512x512; Computed tomography

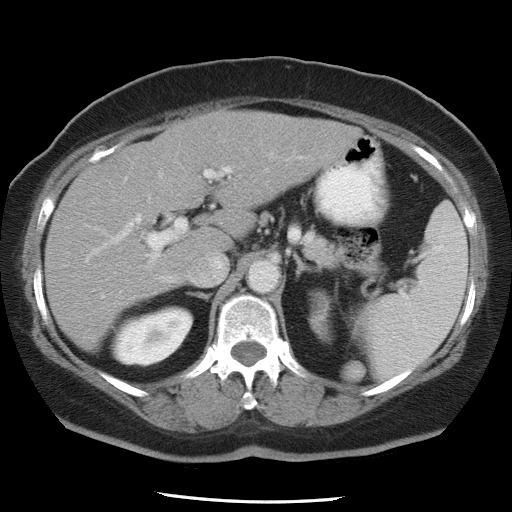 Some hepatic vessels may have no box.
- hepatic vessel: [x1=147, y1=214, x2=187, y2=256], [x1=137, y1=216, x2=140, y2=220], [x1=204, y1=166, x2=230, y2=177]